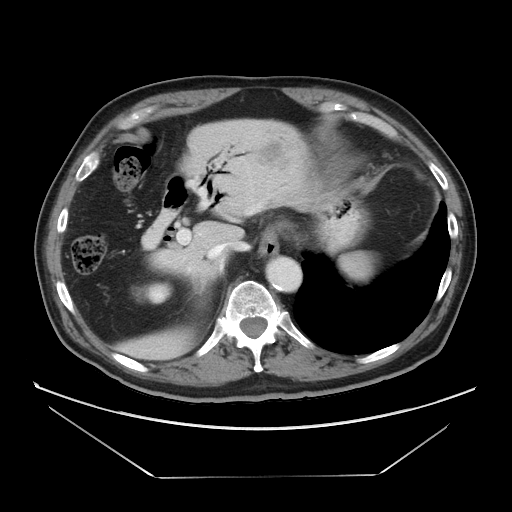

CT scan slice, 512x512, Liver

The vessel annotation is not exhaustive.
Hepatic vessel at [238,243,245,248], [178,233,190,243], [209,244,226,257].
Liver tumor at [257,140,289,166].